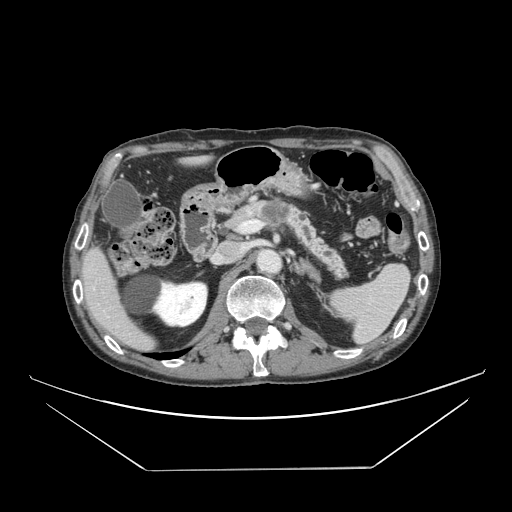 CT scan slice
pancreatic_tumor:
  - [262, 202, 290, 220]
pancreas:
  - [226, 197, 351, 281]